CT image

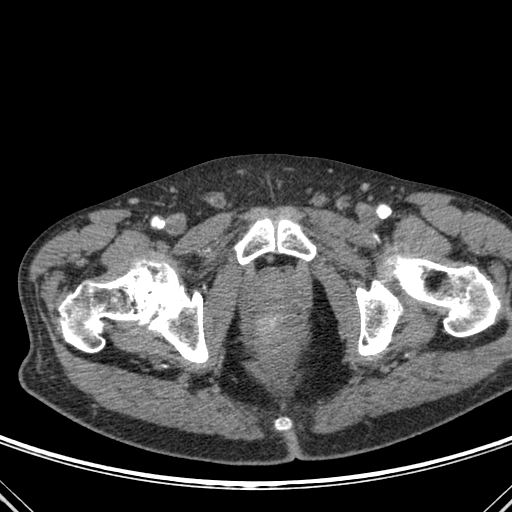
Bone: [x1=275, y1=418, x2=290, y2=429], [x1=58, y1=259, x2=208, y2=363], [x1=234, y1=217, x2=316, y2=264], [x1=356, y1=255, x2=500, y2=355].